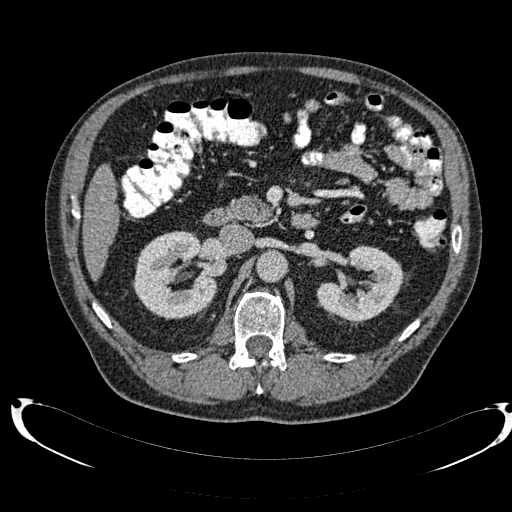

512x512 | Computed tomography
Segmented structures:
• liver: 83 165 117 278
• kidney: 317 246 403 322, 133 231 225 318